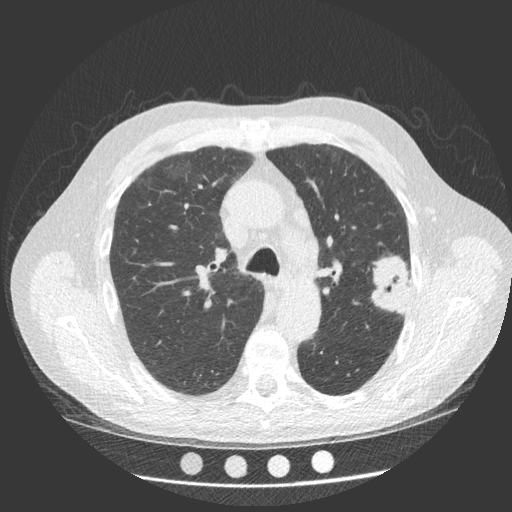 Lung; Computed tomography; 512x512

Findings:
• lung tumor: (370,248,411,315)